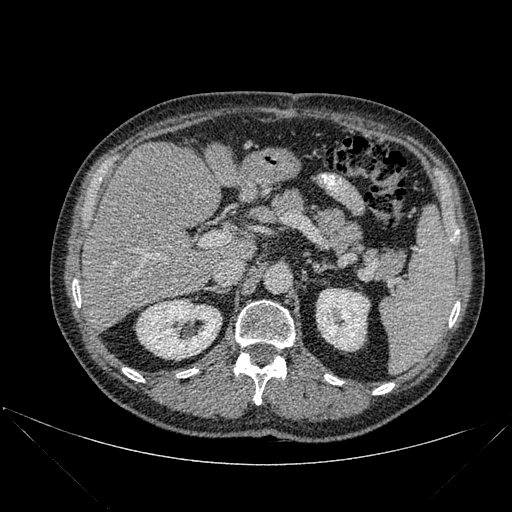 Computed tomography. Liver. 512x512.

liver:
  - (80,142,220,330)
  - (240,183,255,200)
  - (205,145,239,185)
kidney:
  - (136,300,221,359)
  - (316,289,369,350)
bone:
  - (234,353,286,404)
  - (450,230,458,240)
  - (373,383,394,394)
  - (324,374,343,384)
  - (177,368,198,377)
  - (449,302,459,326)
  - (235,300,295,348)
  - (72,279,80,307)
  - (122,368,144,381)